Slice 550 of 565 | CT | Image width 335 mm

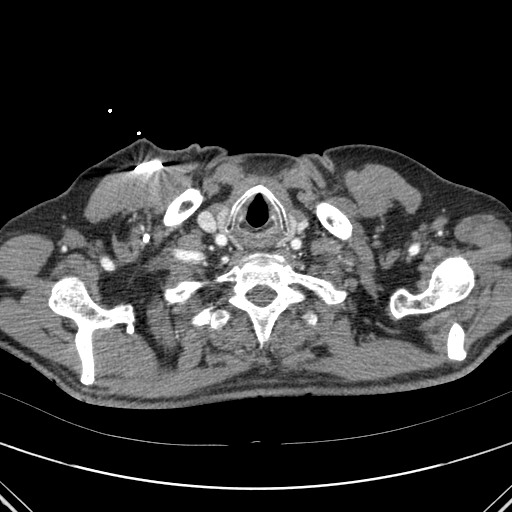
Bone: bounding box box(163, 188, 202, 227); box(192, 316, 200, 325); box(409, 244, 418, 254); box(447, 323, 465, 360); box(304, 315, 316, 324); box(48, 277, 134, 384); box(390, 257, 474, 318); box(165, 281, 203, 302); box(316, 202, 352, 239); box(216, 253, 346, 347).